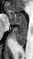 33x59. Medial temporal lobe. MR.

The posterior hippocampus is bounded by <box>13,27,26,46</box>. The anterior hippocampus is located at <box>7,10,26,26</box>.